Image size 512x512; Computed tomography; Field of view 396x396 mm; Abdomen 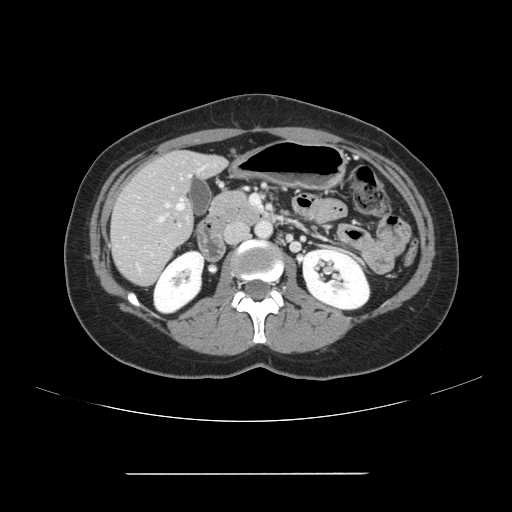

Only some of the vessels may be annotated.
<segmentation>
  <hepatic_vessel><bbox>159, 217, 163, 221</bbox>, <bbox>166, 204, 169, 206</bbox>, <bbox>177, 199, 183, 209</bbox></hepatic_vessel>
</segmentation>